Medial temporal lobe; Slice index 30; MRI slice

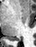 Segmented structures:
* posterior hippocampus: (10,37,21,41)